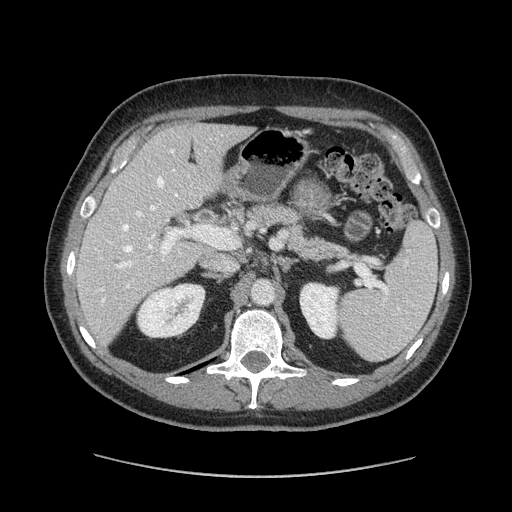
Abdomen, CT
The pancreas lies within x1=249 y1=206 x2=346 y2=259.